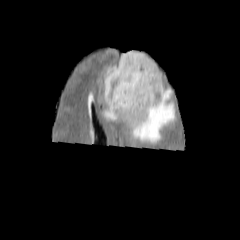
FLAIR MR image.
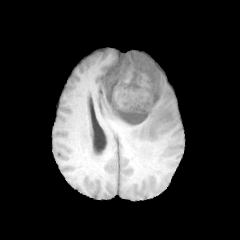
T1-weighted MR.
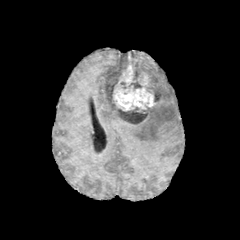
Same slice, post-contrast T1-weighted MRI.
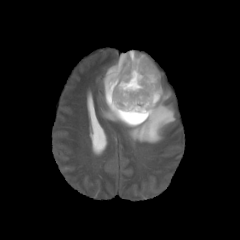
T2-weighted MR image.
Head.
2 enhancing tumor regions are located at {"x1": 113, "y1": 52, "x2": 155, "y2": 112}, {"x1": 137, "y1": 72, "x2": 152, "y2": 86}. 3 non-enhancing tumor core regions are located at {"x1": 102, "y1": 53, "x2": 128, "y2": 108}, {"x1": 129, "y1": 52, "x2": 162, "y2": 102}, {"x1": 114, "y1": 106, "x2": 151, "y2": 124}. The edema is bounded by {"x1": 101, "y1": 68, "x2": 175, "y2": 143}.